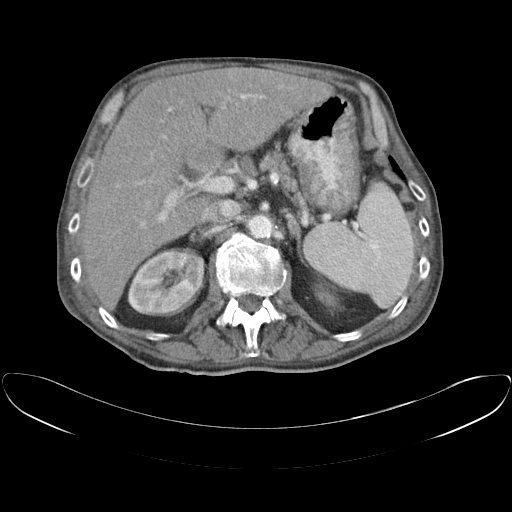

512x512 px | Abdomen | Computed tomography
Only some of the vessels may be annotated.
<segmentation>
  <hepatic_vessel>bbox(199, 175, 232, 191); bbox(163, 136, 166, 138); bbox(225, 96, 231, 101); bbox(218, 114, 219, 116); bbox(228, 89, 230, 91); bbox(168, 107, 172, 110); bbox(260, 95, 264, 97); bbox(138, 180, 144, 183); bbox(157, 192, 176, 221); bbox(140, 222, 145, 227); bbox(240, 94, 257, 101); bbox(221, 103, 225, 108); bbox(147, 201, 148, 202)</hepatic_vessel>
</segmentation>